Brain
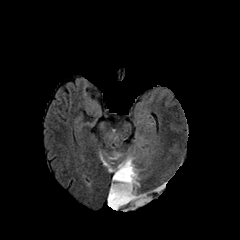
FLAIR MR image.
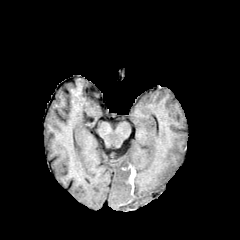
Same slice, T1-weighted magnetic resonance.
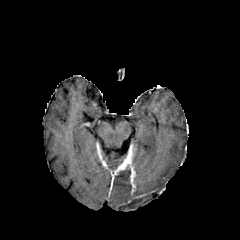
Post-contrast T1-weighted MRI.
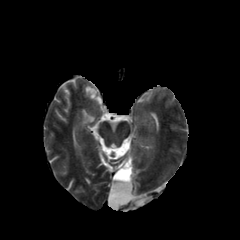
T2-weighted MR.
edema: x1=108, y1=150, x2=162, y2=211 | non-enhancing tumor core: x1=114, y1=146, x2=134, y2=157; x1=114, y1=167, x2=130, y2=183; x1=110, y1=156, x2=125, y2=173; x1=132, y1=160, x2=137, y2=183 | enhancing tumor: x1=114, y1=149, x2=135, y2=187